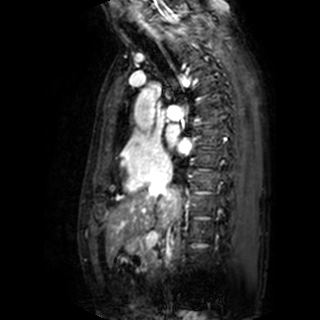 MRI
left atrium: [165,124,191,152]